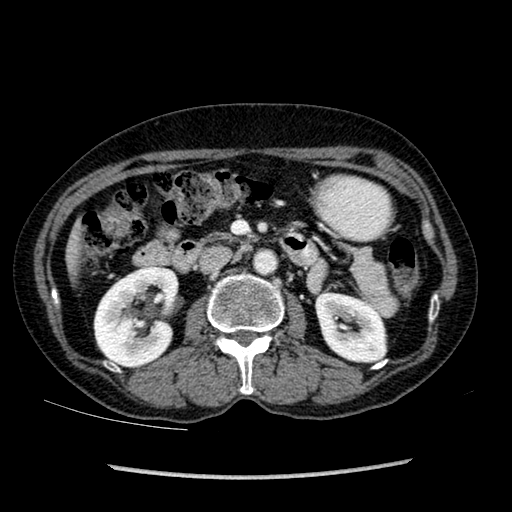
Liver. CT scan slice.
2 kidney regions appear at 317,294,385,361; 95,267,177,366. The liver appears at 71,235,78,268.